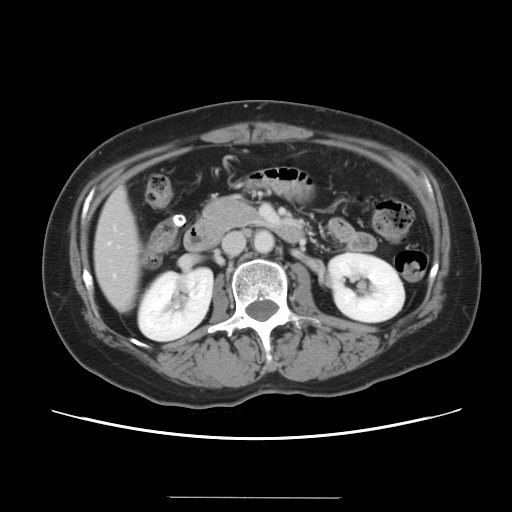

Computed tomography, 512x512 px
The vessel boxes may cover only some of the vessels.
hepatic_vessel:
  - 114,228,115,230
  - 118,192,120,193
  - 113,276,114,277
  - 108,243,109,244